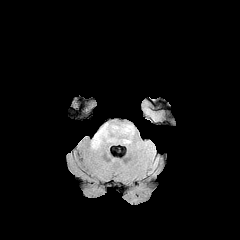
FLAIR MR image.
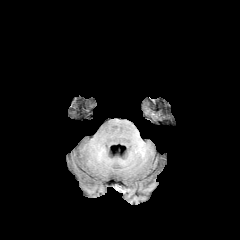
T1-weighted MRI.
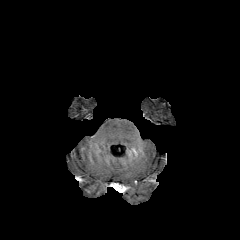
Same slice, post-contrast T1-weighted magnetic resonance.
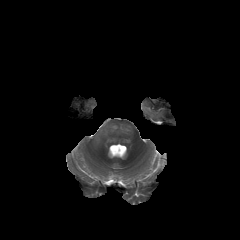
T2-weighted MRI.
The edema is at x1=95 y1=127 x2=106 y2=138.